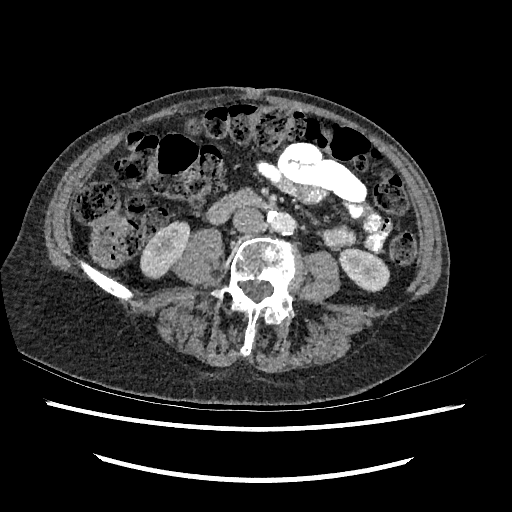
CT image; Image size 512x512; Abdomen
{
  "kidney": [
    "<bbox>141, 224, 189, 277</bbox>",
    "<bbox>340, 249, 388, 290</bbox>"
  ]
}